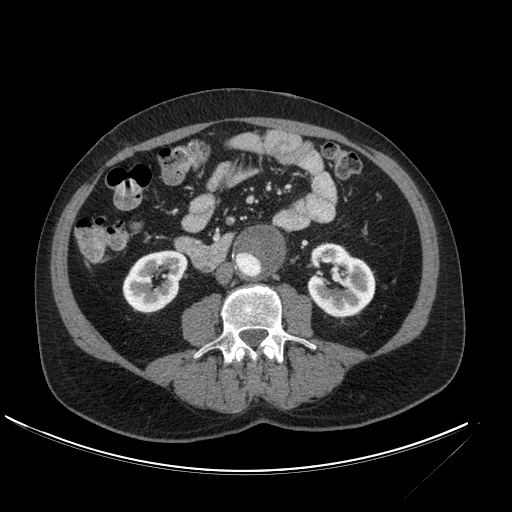
CT image. Image size 512x512.
Kidney at box(308, 244, 374, 315); box(123, 251, 186, 311).